Computed tomography, Slice 57 of 106
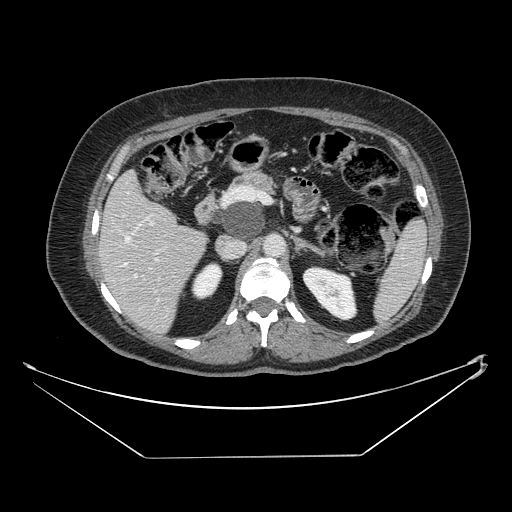
{"pancreatic_tumor": ["[x1=213, y1=202, x2=262, y2=237]"], "pancreas": ["[x1=229, y1=170, x2=279, y2=195]", "[x1=212, y1=200, x2=266, y2=242]"]}